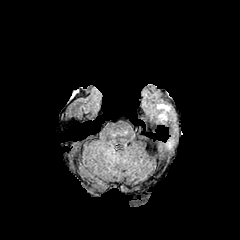
FLAIR magnetic resonance.
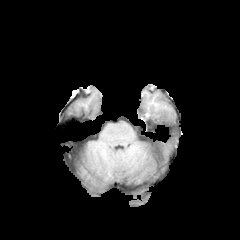
T1-weighted MRI.
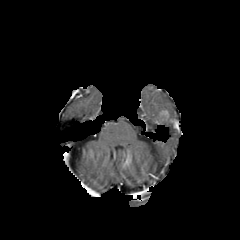
Post-contrast T1-weighted MR.
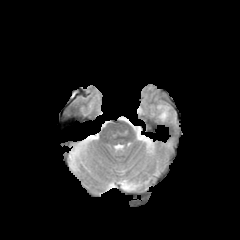
Same slice, T2-weighted MRI.
240x240 px, Brain
2 edema regions are located at (164, 140, 173, 151), (155, 103, 175, 119). The enhancing tumor is at (157, 109, 179, 131).